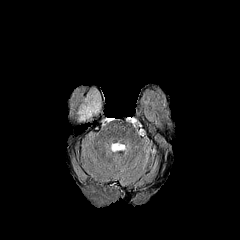
FLAIR magnetic resonance.
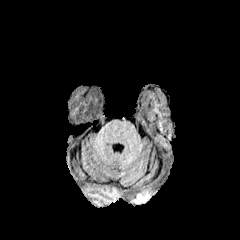
T1-weighted MR.
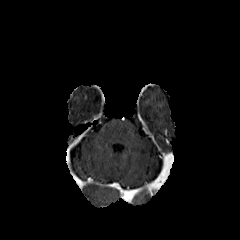
Post-contrast T1-weighted MR image.
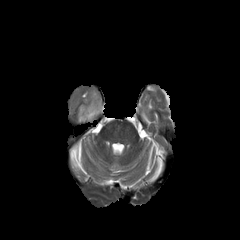
T2-weighted MRI of the same slice.
Head
The edema appears at [x1=79, y1=107, x2=99, y2=120].